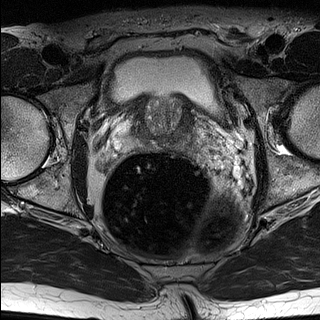
T2-weighted MR image.
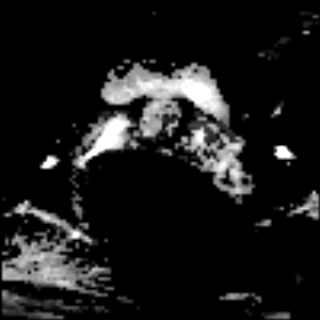
Same slice, ADC MRI.
Image size 320x320. Pelvis.
• prostate peripheral zone: [113, 112, 207, 151]
• prostate transition zone: [133, 103, 197, 144]